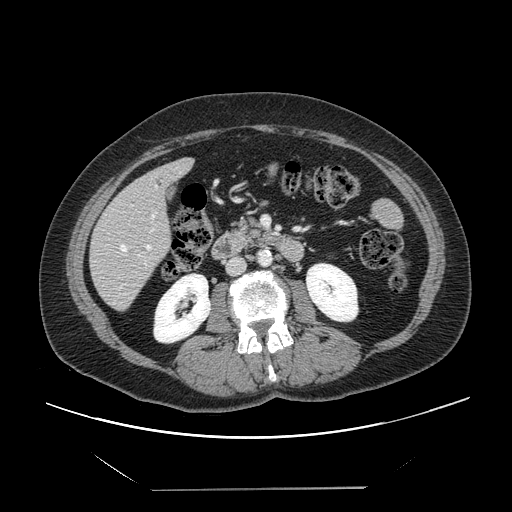
512x512 px | CT scan slice
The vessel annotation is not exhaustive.
{"hepatic_vessel": ["(x1=138, y1=254, x2=146, y2=264)", "(x1=119, y1=243, x2=127, y2=254)", "(x1=151, y1=212, x2=155, y2=220)", "(x1=155, y1=186, x2=156, y2=188)", "(x1=121, y1=285, x2=123, y2=286)", "(x1=150, y1=227, x2=154, y2=232)", "(x1=145, y1=244, x2=151, y2=249)"]}